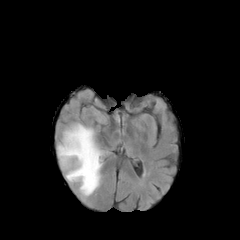
FLAIR MR.
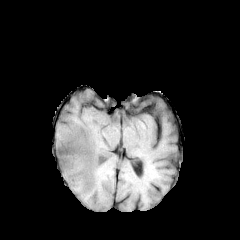
T1-weighted MRI of the same slice.
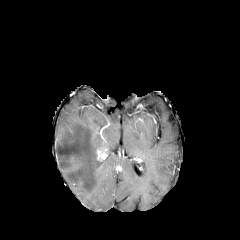
Post-contrast T1-weighted MRI.
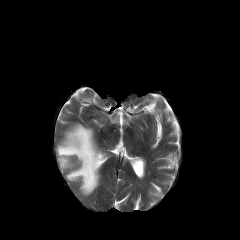
T2-weighted MRI.
240x240 | Brain
Edema: bounding box region(57, 123, 102, 195).